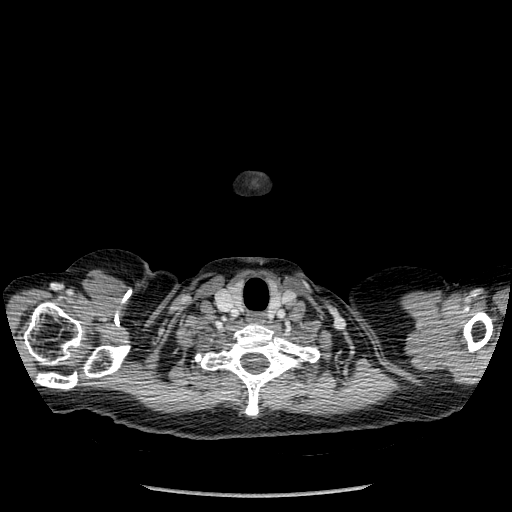 CT scan slice. bone: rect(83, 345, 130, 377); rect(321, 379, 328, 387); rect(195, 323, 320, 415); rect(36, 371, 77, 389); rect(23, 302, 84, 365); rect(463, 312, 492, 352)